512x512 px, Slice 101/155, CT image 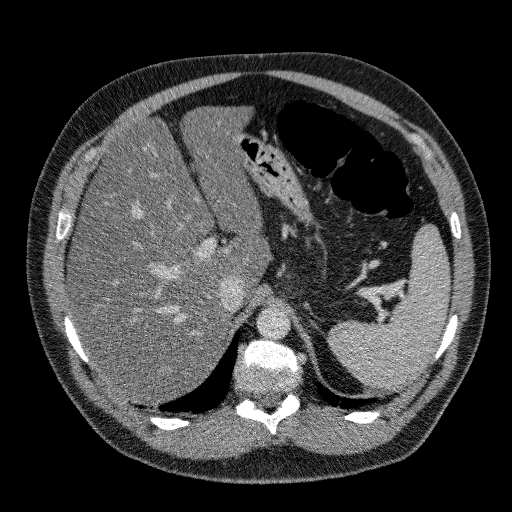

The liver appears at 68, 106, 269, 403.